Brain; Slice 53 of 155
FLAIR MRI.
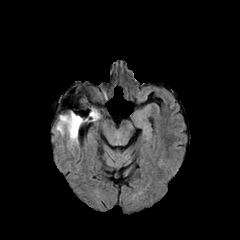
T1-weighted MR.
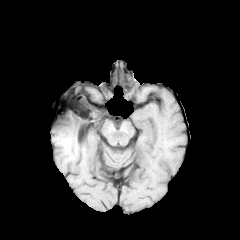
Post-contrast T1-weighted MR image.
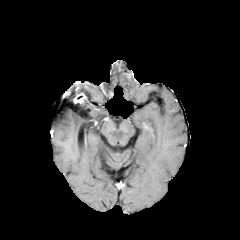
T2-weighted magnetic resonance.
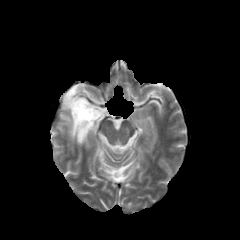
Findings:
* edema: 56,110,101,145
* non-enhancing tumor core: 70,98,100,125